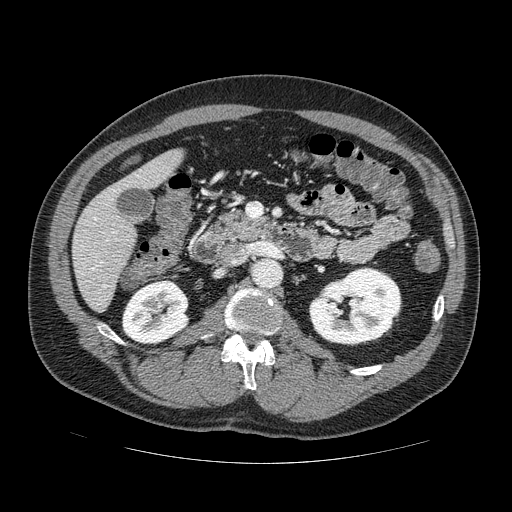 Image size 512x512 | CT slice | Abdomen
pancreas: bbox(218, 210, 275, 242)